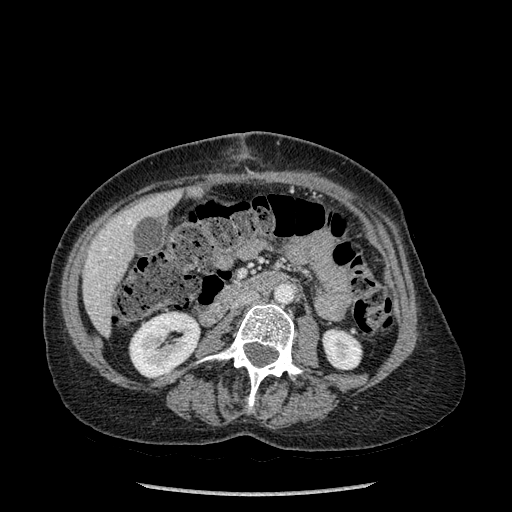

Image size 512x512; CT image
<segmentation>
  <kidney>x1=130 y1=312 x2=199 y2=376, x1=323 y1=330 x2=361 y2=369</kidney>
  <bone>x1=199 y1=302 x2=302 y2=410</bone>
  <liver>x1=82 y1=188 x2=182 y2=336</liver>
</segmentation>